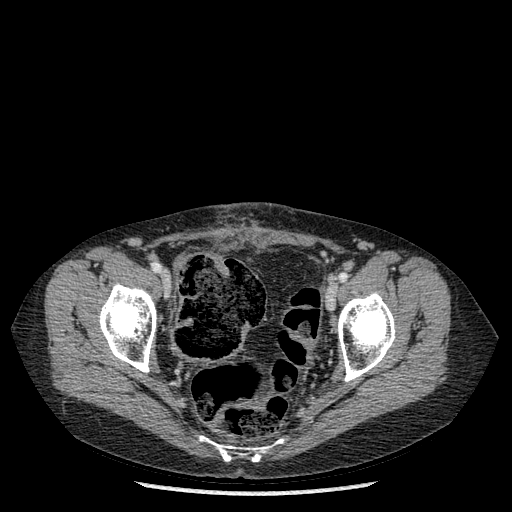
512x512 | CT slice
Bone: (left=199, top=435, right=272, bottom=461), (left=98, top=283, right=156, bottom=372), (left=337, top=291, right=395, bottom=381).